MRI slice. Image width 37 mm. 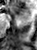

Anterior hippocampus — box(11, 6, 24, 15).